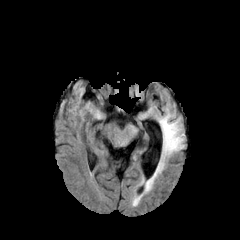
FLAIR MR.
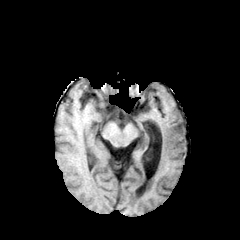
T1-weighted MR.
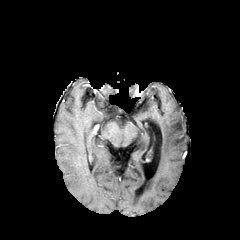
Post-contrast T1-weighted MR.
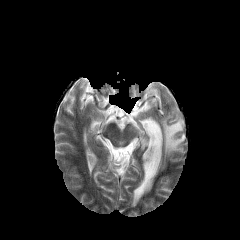
T2-weighted magnetic resonance of the same slice.
{
  "edema": [
    "[132, 112, 183, 205]"
  ]
}